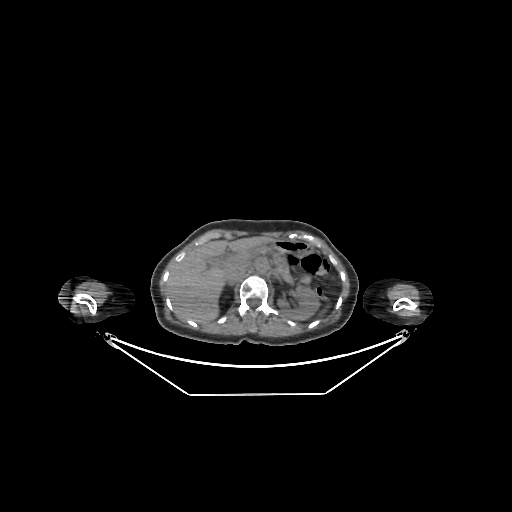
Computed tomography, Image size 512x512
Annotated regions:
• liver: 164, 237, 269, 323
• kidney: 277, 284, 320, 320